Abdomen | Slice 21 of 81 | CT image | Field of view 355x355 mm 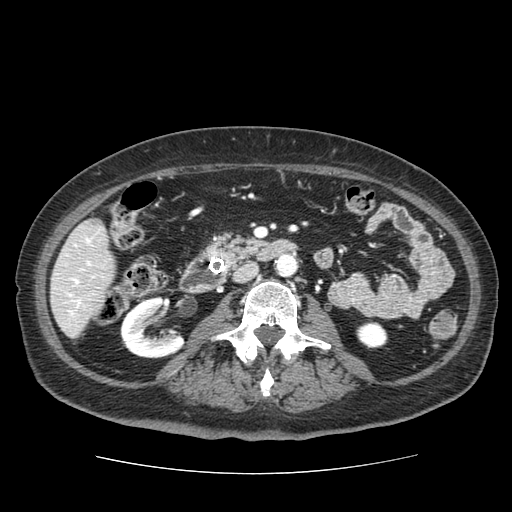
Pancreas = [210,237,261,264].